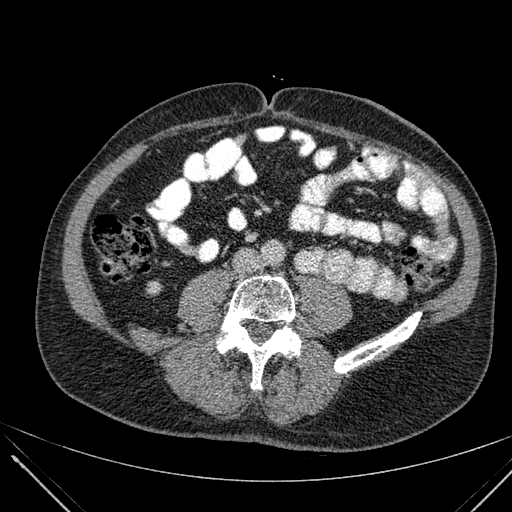

CT image. Abdomen.

The kidney is at region(148, 282, 158, 292).